Brain | 240x240 px
FLAIR MR image.
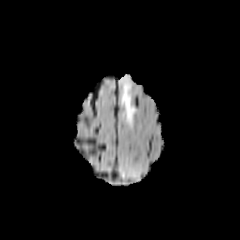
T1-weighted magnetic resonance.
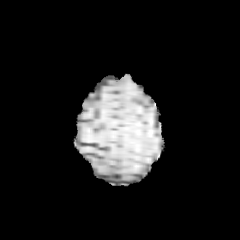
Post-contrast T1-weighted MR.
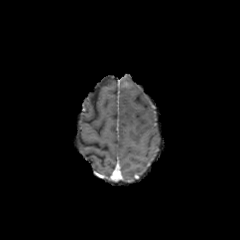
T2-weighted MR.
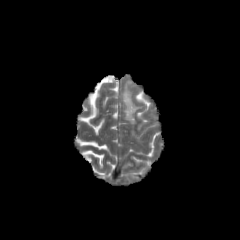
The edema is at l=121, t=83, r=140, b=123.